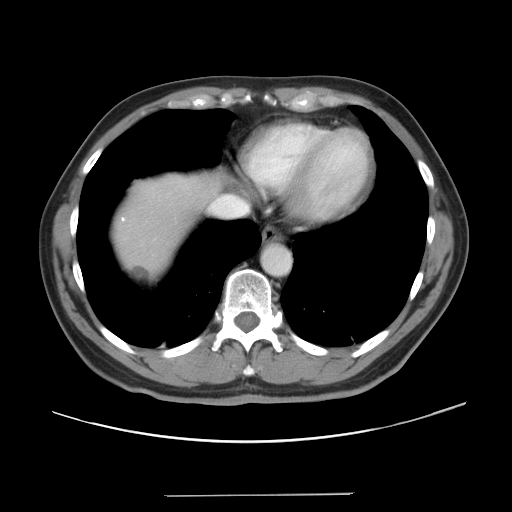
Liver | CT scan slice

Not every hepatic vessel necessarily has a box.
Liver tumor — <box>133,266,149,279</box>.